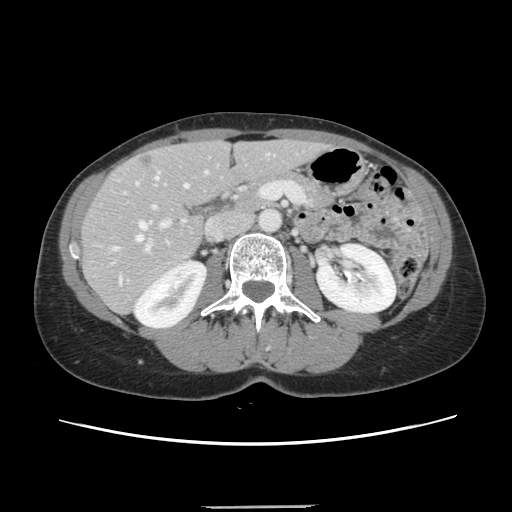

512x512 px; CT; Liver
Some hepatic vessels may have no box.
Hepatic vessel = {"x1": 136, "y1": 235, "x2": 142, "y2": 241}, {"x1": 204, "y1": 171, "x2": 207, "y2": 172}, {"x1": 119, "y1": 277, "x2": 121, "y2": 284}, {"x1": 184, "y1": 184, "x2": 187, "y2": 186}, {"x1": 181, "y1": 219, "x2": 184, "y2": 221}, {"x1": 152, "y1": 205, "x2": 155, "y2": 208}, {"x1": 160, "y1": 220, "x2": 169, "y2": 227}, {"x1": 136, "y1": 182, "x2": 137, "y2": 184}, {"x1": 155, "y1": 171, "x2": 159, "y2": 178}, {"x1": 139, "y1": 221, "x2": 150, "y2": 228}, {"x1": 112, "y1": 247, "x2": 118, "y2": 249}, {"x1": 144, "y1": 243, "x2": 149, "y2": 251}, {"x1": 267, "y1": 153, "x2": 269, "y2": 154}.
Liver tumor = {"x1": 140, "y1": 156, "x2": 151, "y2": 165}.